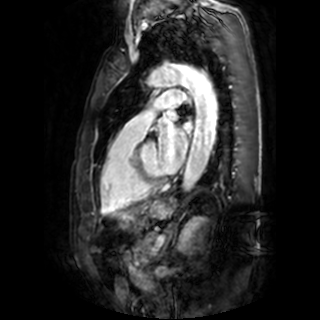
Image size 320x320. MR image. Cardiac. Left atrium — left=183, top=123, right=191, bottom=131; left=166, top=110, right=177, bottom=119; left=158, top=126, right=187, bottom=174.